Slice 76/155
FLAIR MR image.
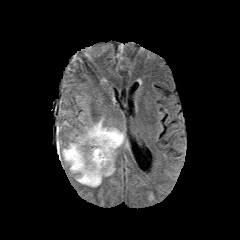
T1-weighted MR image.
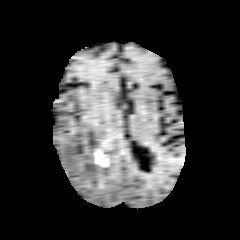
Post-contrast T1-weighted MR image.
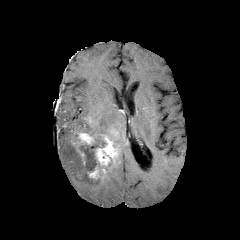
T2-weighted MRI.
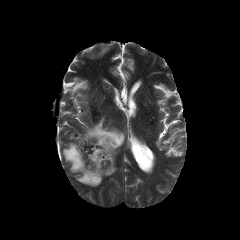
3 enhancing tumor regions appear at (78,132,93,143), (89,168,98,177), (96,131,118,164). The edema is at (58,112,125,187).